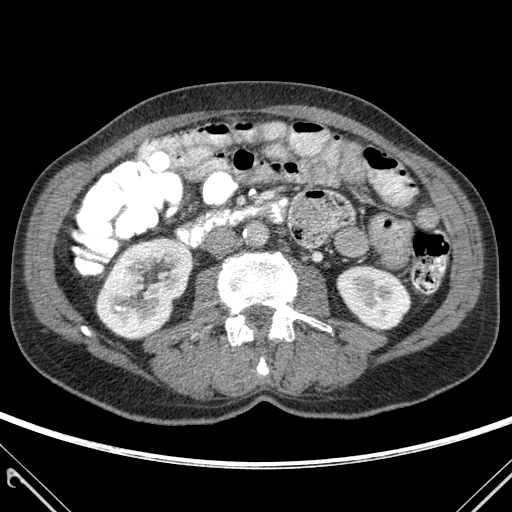

CT scan slice; Abdomen

Kidney at [97,239,187,337], [338,267,409,328].
Bone at [218,252,331,345], [257,358,268,374].